FLAIR magnetic resonance.
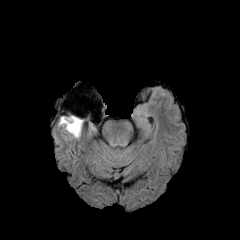
T1-weighted MRI.
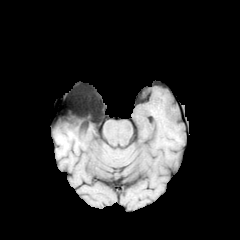
Post-contrast T1-weighted magnetic resonance.
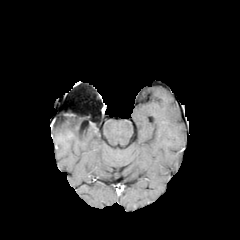
T2-weighted MR image.
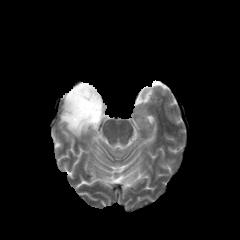
Head. 240x240 px.
edema:
  - 58 120 83 139
non-enhancing_tumor_core:
  - 60 113 83 131